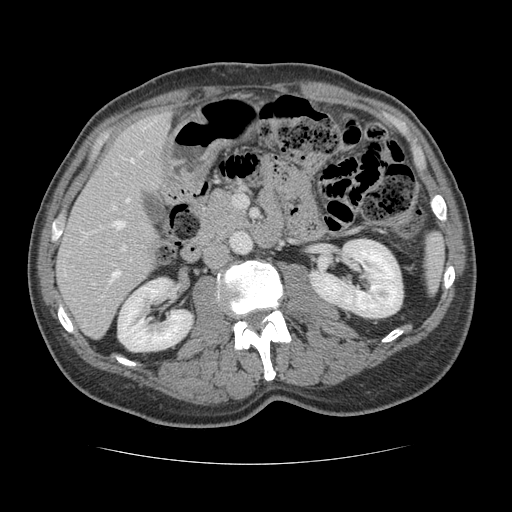

CT slice; Liver

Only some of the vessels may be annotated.
hepatic vessel: 121, 245, 125, 250; 126, 198, 129, 201; 129, 159, 133, 162; 112, 205, 115, 208; 122, 157, 124, 158; 100, 225, 101, 227; 109, 271, 119, 283; 82, 231, 86, 235; 146, 124, 150, 126; 141, 127, 145, 129; 113, 221, 124, 228; 140, 151, 142, 154